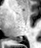

Hippocampus. MRI.

The posterior hippocampus appears at 14,39,21,41.